Liver. CT slice.

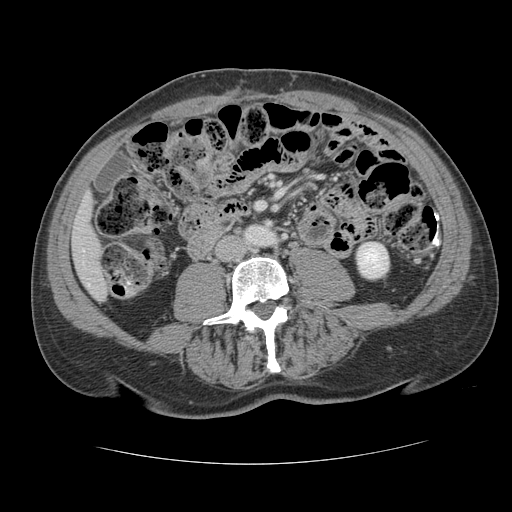

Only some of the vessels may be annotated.
{
  "hepatic_vessel": [
    "bbox=[88, 284, 89, 285]"
  ]
}